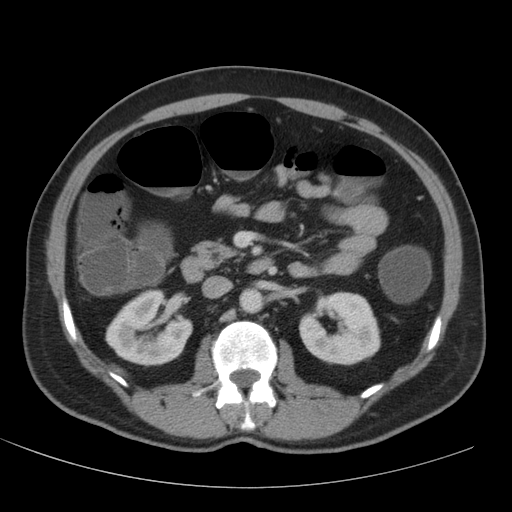

512x512 px, Computed tomography

2 kidney regions appear at 106:290:191:365, 299:292:379:364.